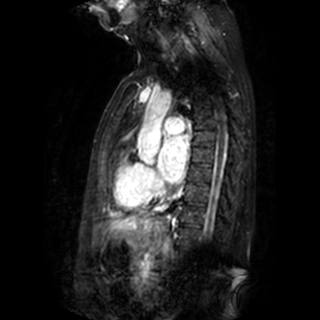
MR image. The left atrium lies within box=[159, 137, 186, 182].